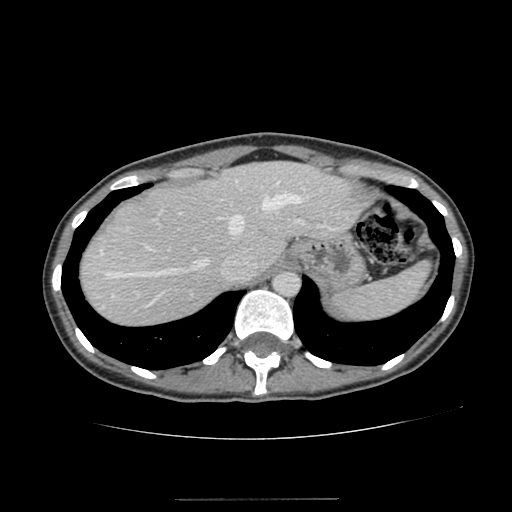 512x512; CT
The liver lies within 80:162:363:328.